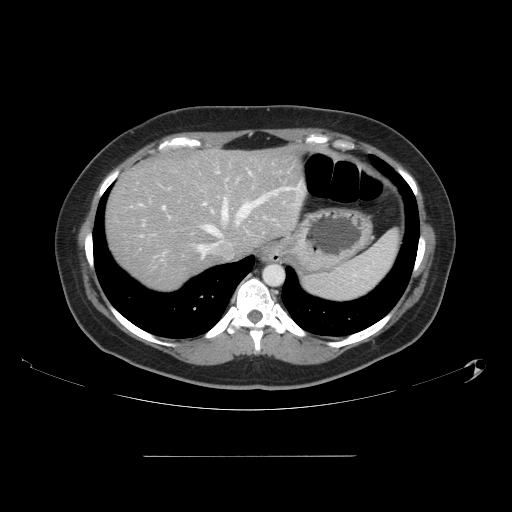
CT scan slice; Abdomen

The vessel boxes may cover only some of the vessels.
hepatic vessel: 204 202 205 204, 163 206 164 208, 249 172 250 173, 198 245 205 255, 236 186 299 224, 205 225 220 235, 222 196 227 219